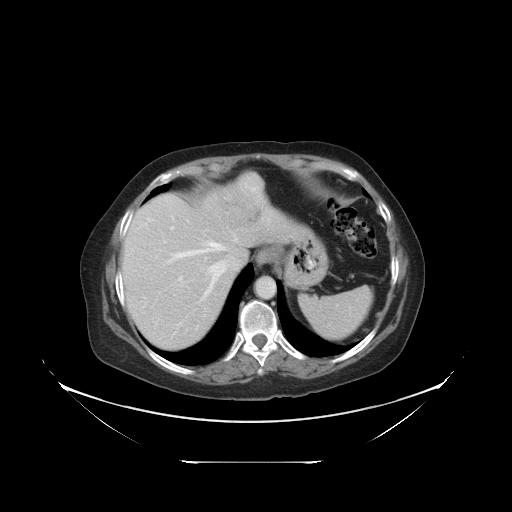 CT, Liver, 512x512

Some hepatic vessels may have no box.
Hepatic vessel — (168, 241, 224, 262), (178, 277, 182, 281), (171, 226, 173, 229), (177, 322, 181, 325), (172, 217, 173, 219), (163, 241, 165, 243), (201, 261, 225, 300).
Liver tumor — (220, 173, 263, 227).